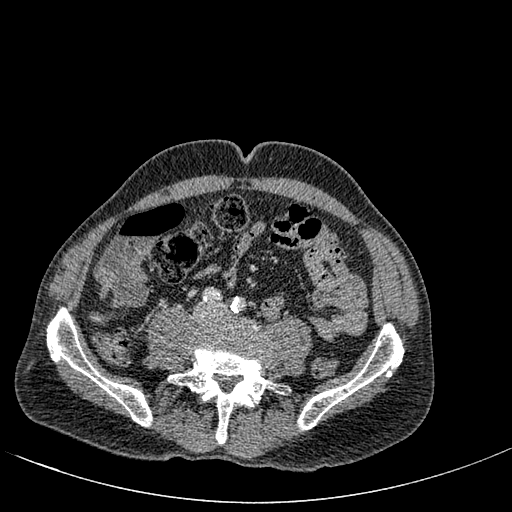
Abdomen, CT

Liver: bounding box (100, 284, 108, 297).